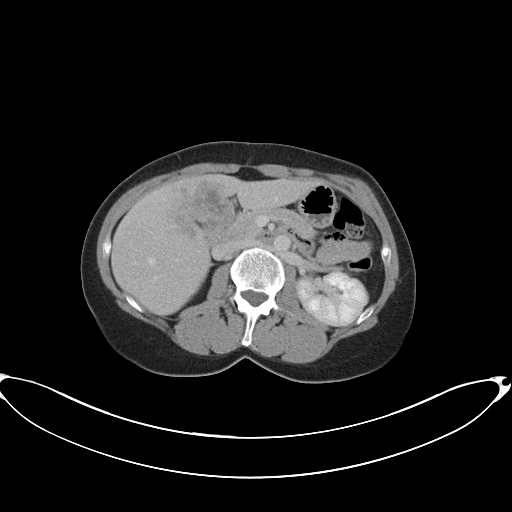
Computed tomography, 512x512

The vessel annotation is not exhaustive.
3 liver tumor regions are located at (179, 190, 187, 210), (177, 215, 196, 236), (194, 184, 232, 226). 2 hepatic vessel regions are located at (148, 258, 154, 264), (154, 276, 159, 278).